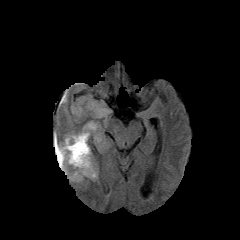
FLAIR MR.
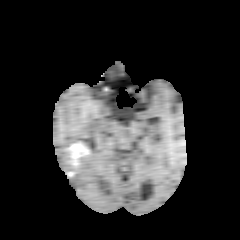
T1-weighted MR image of the same slice.
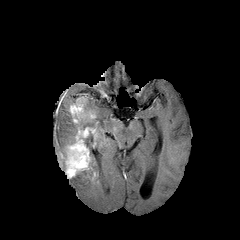
Post-contrast T1-weighted MR.
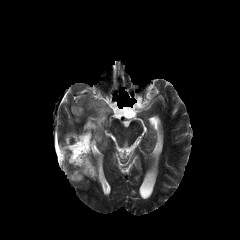
T2-weighted MRI.
Image size 240x240. Head.
Enhancing tumor: <box>56,122,100,177</box>.
Non-enhancing tumor core: <box>55,141,64,151</box>, <box>84,134,94,151</box>.
Edema: <box>79,101,108,129</box>, <box>58,131,77,147</box>, <box>69,136,109,182</box>.